FLAIR MR.
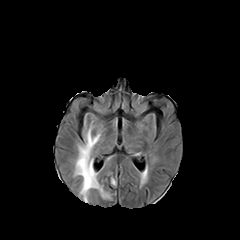
T1-weighted magnetic resonance.
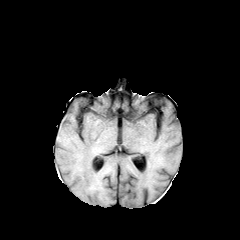
Post-contrast T1-weighted MR image.
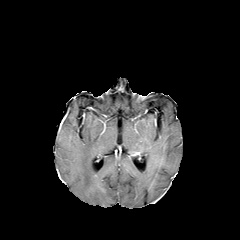
T2-weighted MRI.
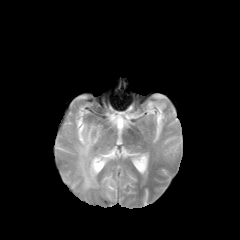
Brain
edema:
  - [74,127,112,201]